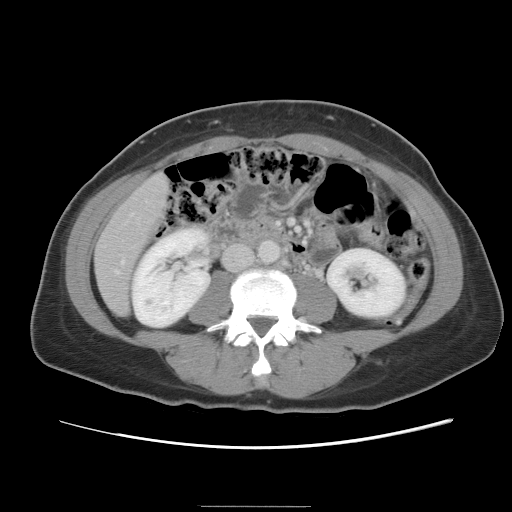
Abdomen; CT
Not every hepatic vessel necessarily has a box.
Hepatic vessel — [121,259,123,262], [114,269,117,271].